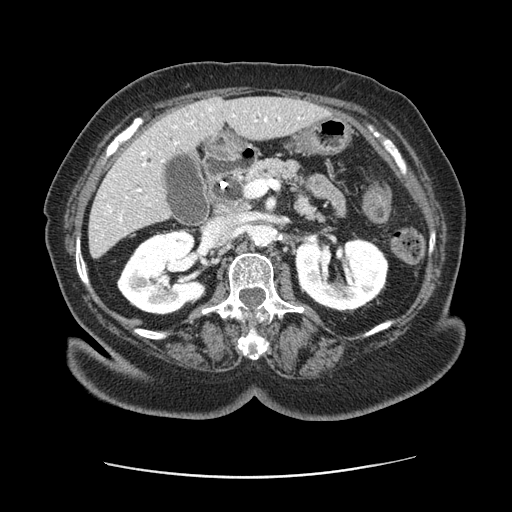
Abdomen; Computed tomography; Image size 512x512
The pancreas is located at 245 158 329 223.